CT. 512x512. Abdomen.

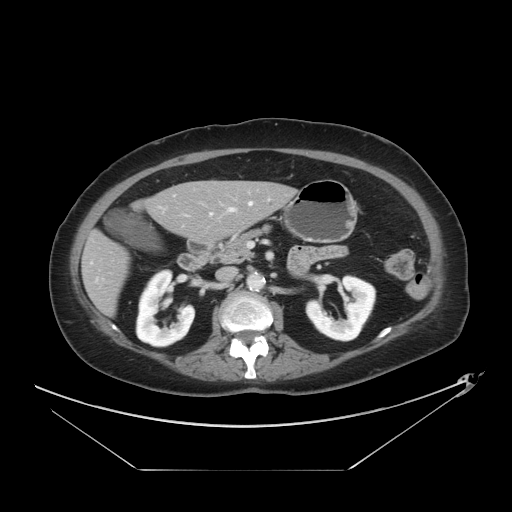 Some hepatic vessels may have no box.
3 hepatic vessel regions are located at x1=228, y1=207, x2=235, y2=211; x1=209, y1=213, x2=212, y2=215; x1=249, y1=202, x2=252, y2=205.